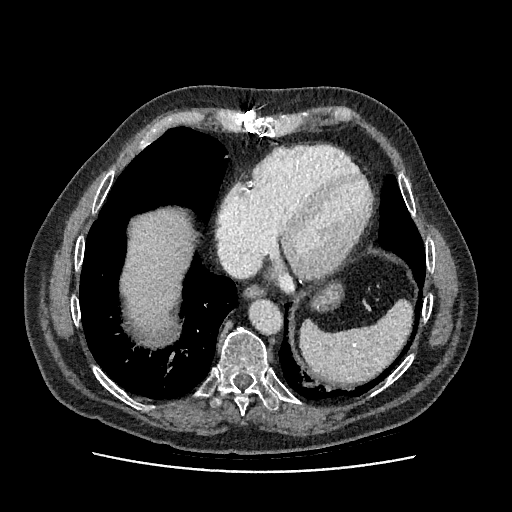

512x512; Abdomen; CT scan slice
Annotated regions:
* liver: 122 210 192 330